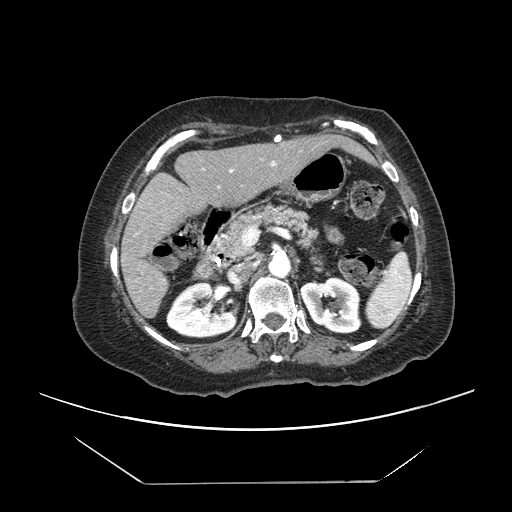

CT image
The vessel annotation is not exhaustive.
<segmentation>
  <hepatic_vessel>bbox=[242, 227, 258, 246]; bbox=[230, 170, 232, 171]</hepatic_vessel>
</segmentation>